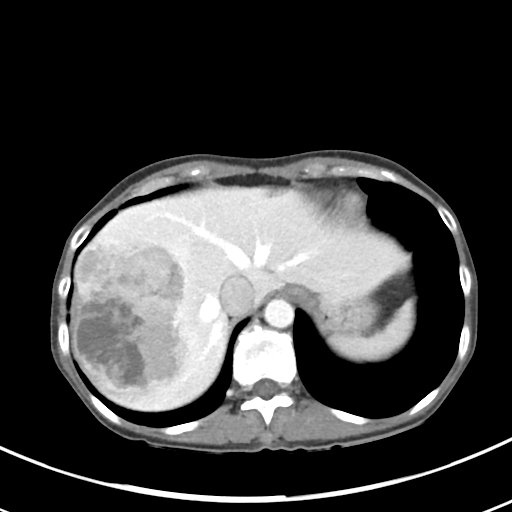
CT; Liver; Image size 512x512

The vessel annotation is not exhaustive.
<segmentation>
  <hepatic_vessel>box=[201, 300, 217, 319]; box=[203, 228, 249, 268]; box=[254, 245, 268, 265]; box=[286, 255, 307, 265]; box=[213, 328, 217, 336]; box=[199, 352, 205, 359]</hepatic_vessel>
  <liver_tumor>box=[75, 231, 189, 400]</liver_tumor>
</segmentation>